FLAIR MRI.
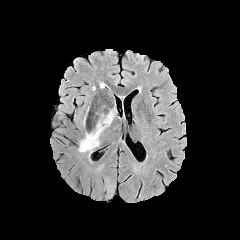
T1-weighted MR image.
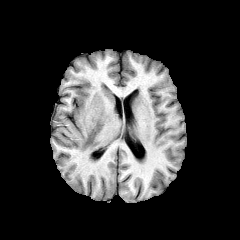
Post-contrast T1-weighted MR image.
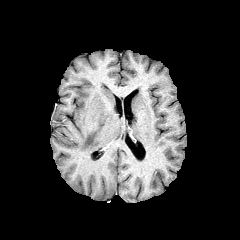
T2-weighted MRI.
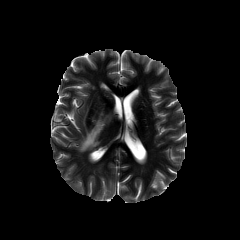
240x240 | Head
edema: rect(78, 108, 116, 153)